CT slice. 512x512 px. Liver.

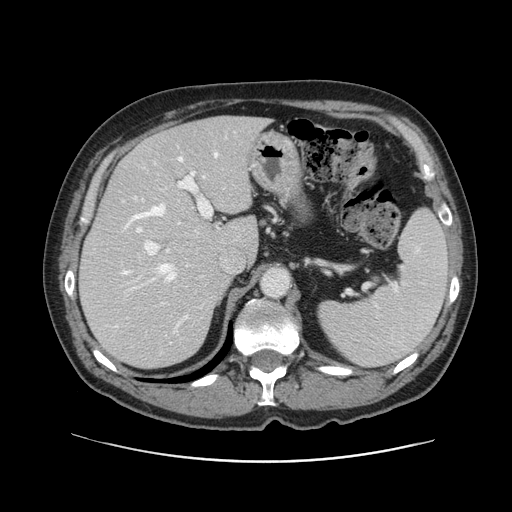
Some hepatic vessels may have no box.
{
  "hepatic_vessel": [
    "179:157:182:160",
    "159:264:174:280",
    "137:228:141:231",
    "178:183:180:186",
    "214:152:217:156",
    "192:172:193:173",
    "145:242:158:254",
    "176:315:187:328",
    "167:250:168:251",
    "123:271:129:273",
    "125:205:164:226"
  ]
}